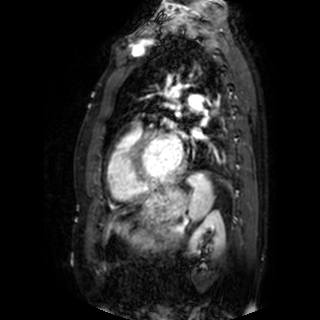 Cardiac | Magnetic resonance
2 left atrium regions are bounded by 192:128:203:138, 174:138:181:153.